240x240 px
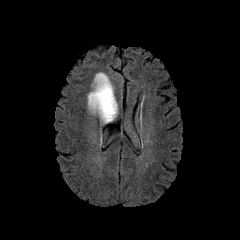
FLAIR magnetic resonance.
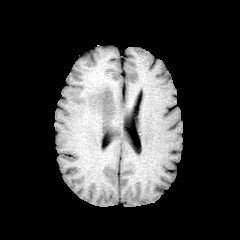
T1-weighted magnetic resonance.
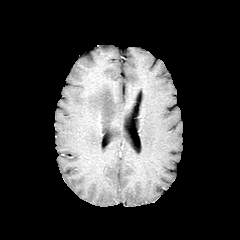
Same slice, post-contrast T1-weighted MR image.
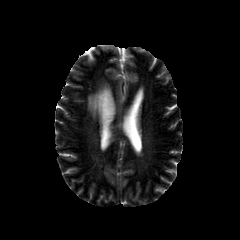
Same slice, T2-weighted MR image.
The edema is located at bbox(87, 73, 118, 124).